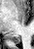
MR

The posterior hippocampus is located at bbox=[11, 36, 20, 43].